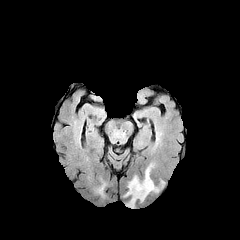
FLAIR MR image.
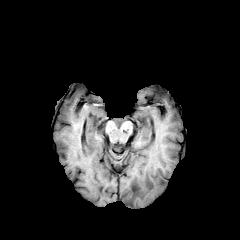
T1-weighted magnetic resonance of the same slice.
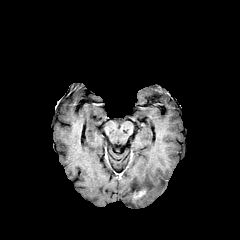
Post-contrast T1-weighted MR image.
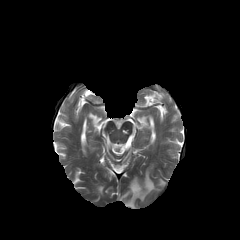
T2-weighted MRI.
Head
edema:
  - box(126, 199, 135, 208)
  - box(124, 167, 164, 202)
enhancing_tumor:
  - box(132, 190, 145, 200)